Abdomen; Slice 132/230; CT scan slice

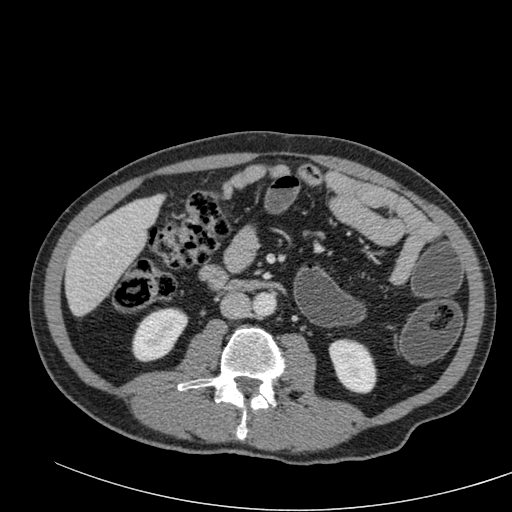 - liver: 65,195,162,315
- kidney: 330,340,375,392; 133,309,186,360